Brain
FLAIR MRI.
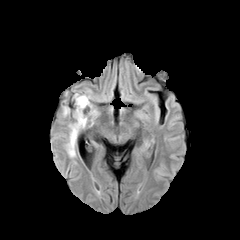
T1-weighted magnetic resonance.
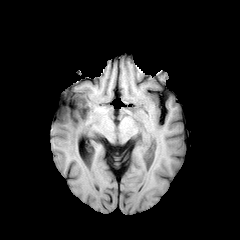
Post-contrast T1-weighted MRI.
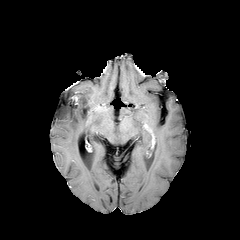
T2-weighted MR image.
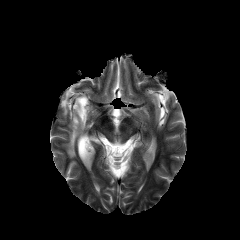
<segmentation>
  <non-enhancing_tumor_core>[x1=72, y1=92, x2=80, y2=108]</non-enhancing_tumor_core>
  <edema>[x1=62, y1=84, x2=96, y2=157]</edema>
</segmentation>